MR 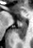

<segmentation>
  <anterior_hippocampus>bbox=[20, 21, 25, 21]</anterior_hippocampus>
  <posterior_hippocampus>bbox=[15, 22, 26, 38]</posterior_hippocampus>
</segmentation>